Image size 512x512; Abdomen; Computed tomography
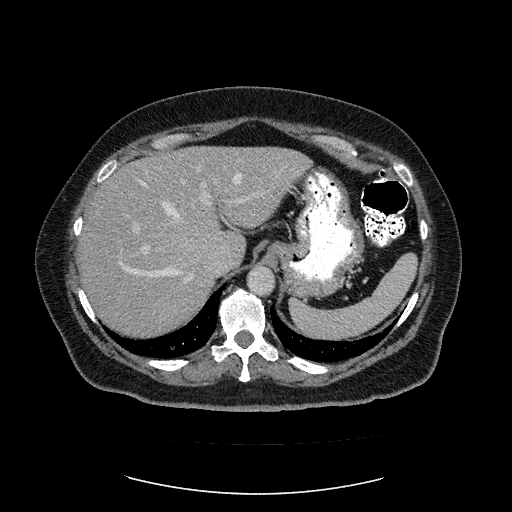 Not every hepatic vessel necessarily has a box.
15 hepatic vessel regions are bounded by 234 174 241 182, 192 201 194 205, 187 274 193 280, 249 190 265 197, 202 193 210 204, 133 224 139 232, 138 179 146 185, 201 182 207 187, 196 166 199 170, 119 255 121 260, 163 202 178 217, 235 197 247 202, 182 180 185 181, 120 262 178 275, 143 245 148 253.